Slice 86/155, 240x240 px, Head
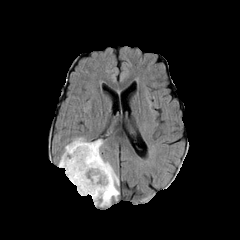
FLAIR magnetic resonance.
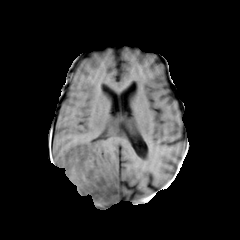
T1-weighted MR.
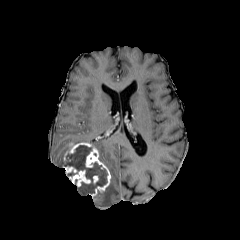
Same slice, post-contrast T1-weighted magnetic resonance.
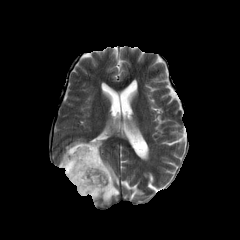
T2-weighted magnetic resonance.
Non-enhancing tumor core at rect(64, 154, 107, 192).
Edema at rect(91, 139, 119, 206); rect(59, 144, 69, 167); rect(70, 146, 89, 159); rect(72, 138, 85, 143); rect(77, 184, 93, 195); rect(89, 168, 105, 183).
Enhancing tumor at rect(63, 142, 111, 198); rect(63, 166, 90, 186).